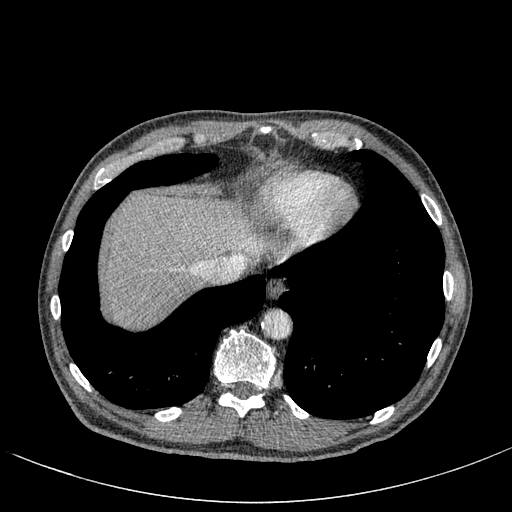 Computed tomography
liver:
  - bbox(101, 194, 263, 326)